Image size 512x512; CT; Abdomen
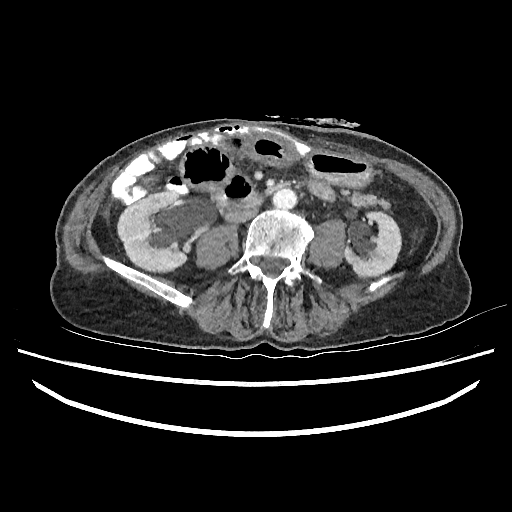

kidney:
  - [x1=345, y1=212, x2=400, y2=275]
  - [x1=118, y1=195, x2=186, y2=270]